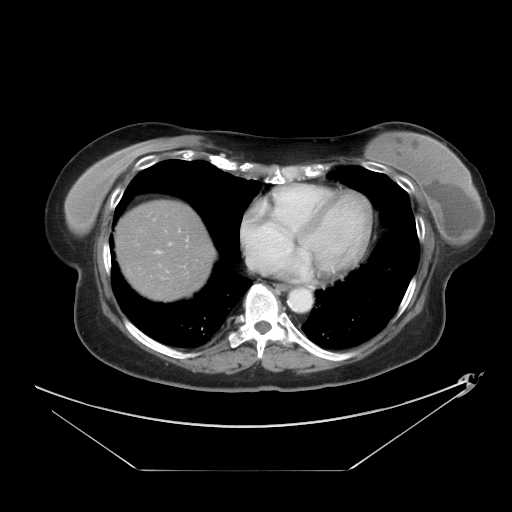
CT scan slice | Liver
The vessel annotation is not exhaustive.
Hepatic vessel at 248:248:265:266, 246:241:251:247.